Image width 360 mm. Computed tomography. 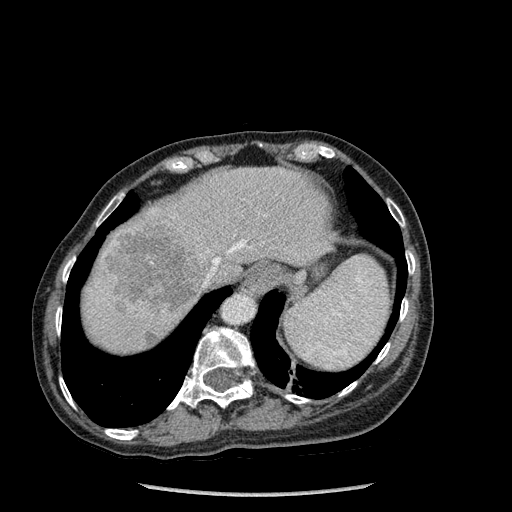 <segmentation>
  <lung>bbox=[251, 168, 407, 398]; bbox=[61, 192, 230, 427]</lung>
  <liver>bbox=[81, 167, 338, 354]</liver>
  <bone>bbox=[62, 256, 75, 282]; bbox=[339, 382, 357, 396]; bbox=[55, 307, 61, 334]; bbox=[96, 193, 124, 226]; bbox=[375, 343, 390, 363]; bbox=[167, 327, 254, 410]; bbox=[105, 429, 137, 439]; bbox=[405, 251, 415, 274]; bbox=[59, 377, 74, 407]; bbox=[285, 394, 309, 403]; bbox=[387, 199, 404, 226]; bbox=[400, 298, 408, 320]</bone>
  <liver_lesion>bbox=[144, 330, 157, 342]; bbox=[106, 217, 206, 310]; bbox=[116, 302, 125, 312]</liver_lesion>
</segmentation>